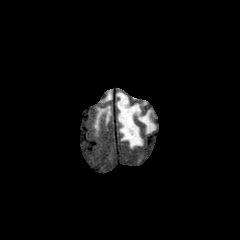
FLAIR MRI.
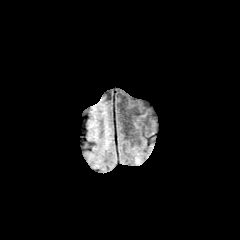
T1-weighted magnetic resonance.
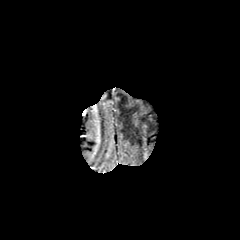
Post-contrast T1-weighted MRI of the same slice.
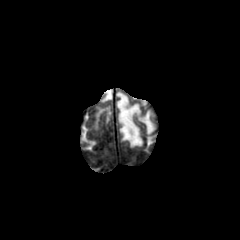
T2-weighted MR image.
The edema appears at <box>116,91,156,148</box>.